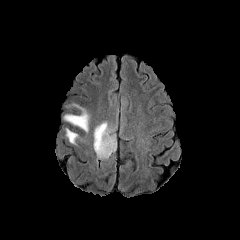
FLAIR MR image.
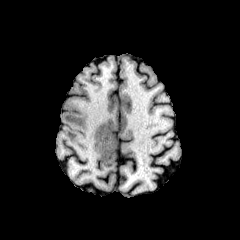
T1-weighted MR of the same slice.
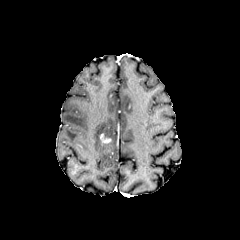
Post-contrast T1-weighted MR image.
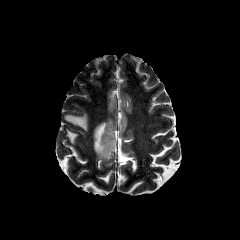
T2-weighted MR.
Head. 240x240 px.
3 edema regions are bounded by box=[66, 128, 77, 144]; box=[94, 122, 116, 158]; box=[64, 108, 88, 132]. The enhancing tumor is bounded by box=[100, 134, 110, 143].